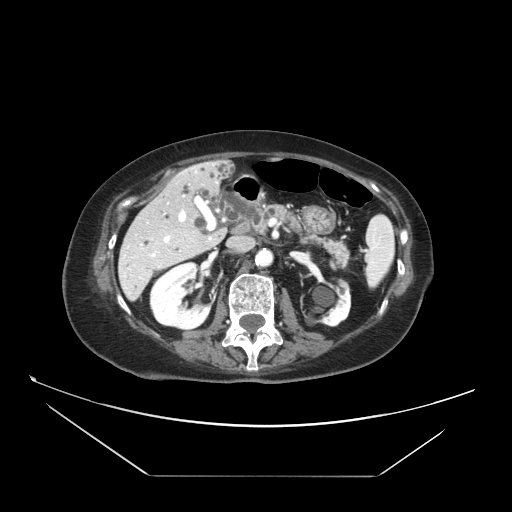

CT scan slice. 512x512.
pancreas:
  - [x1=257, y1=205, x2=349, y2=265]